CT image; Slice 422 of 671 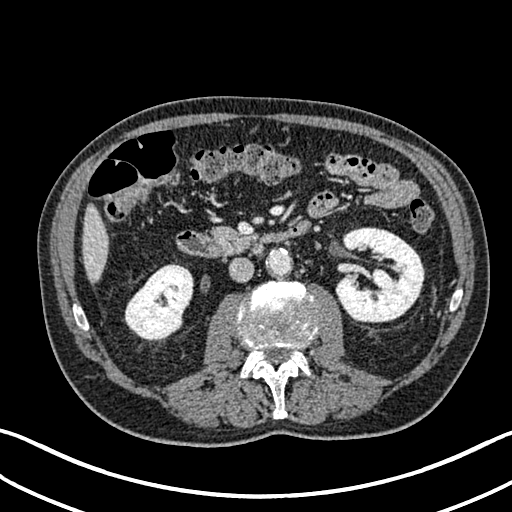
The liver appears at 83:206:108:282. 2 kidney regions are bounded by 336:228:423:321, 125:265:192:339.